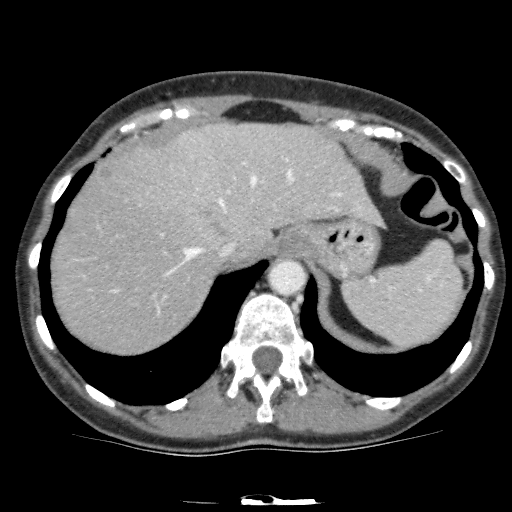

CT scan slice
* liver lesion: x1=197, y1=202, x2=226, y2=237; x1=98, y1=165, x2=114, y2=179
* liver: x1=53, y1=122, x2=385, y2=354